CT scan slice. Slice 138 of 322.
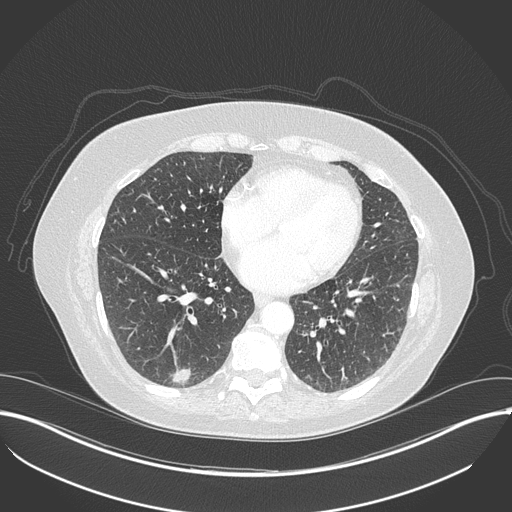

Segmented structures:
* lung tumor: box=[168, 366, 190, 387]